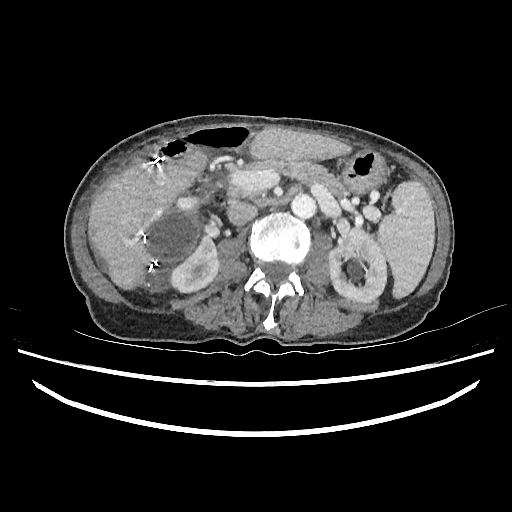

CT image; 512x512

<segmentation>
  <liver><bbox>89, 152, 206, 289</bbox>, <bbox>251, 128, 350, 159</bbox></liver>
  <kidney><bbox>329, 228, 386, 302</bbox>, <bbox>171, 222, 219, 292</bbox></kidney>
  <hepatic_lesion><bbox>93, 249, 107, 268</bbox>, <bbox>144, 210, 198, 292</bbox></hepatic_lesion>
</segmentation>